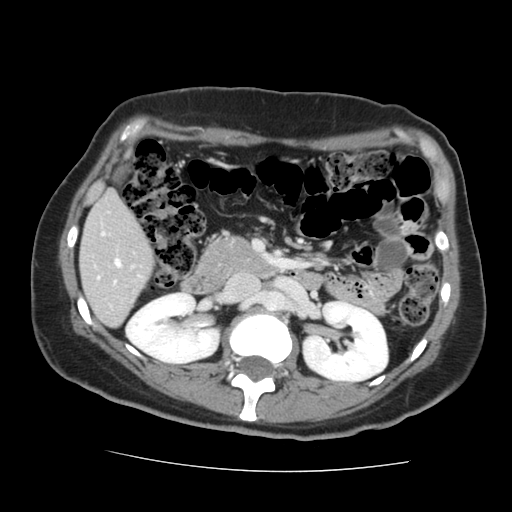
CT slice. Liver. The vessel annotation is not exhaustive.
{
  "hepatic_vessel": [
    "115,260,119,266",
    "97,277,98,278",
    "101,233,103,235",
    "114,281,115,283"
  ]
}